512x512 | CT scan slice | Abdomen
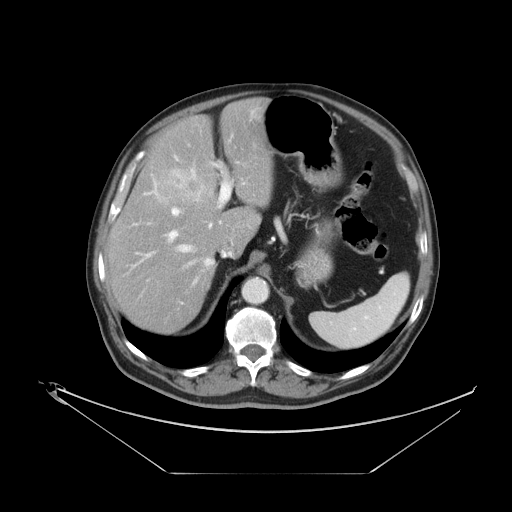 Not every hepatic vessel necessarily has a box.
The liver tumor lies within <box>188,181,199,194</box>. The most prominent 15 hepatic vessel regions (of 16) are located at <box>209,162,232,208</box>, <box>136,252,153,261</box>, <box>204,258,212,266</box>, <box>171,207,179,215</box>, <box>177,245,194,251</box>, <box>186,194,190,196</box>, <box>252,110,255,115</box>, <box>193,278,196,284</box>, <box>186,261,195,265</box>, <box>174,155,177,160</box>, <box>166,167,195,187</box>, <box>144,174,168,204</box>, <box>131,263,138,268</box>, <box>166,230,177,242</box>, <box>194,185,203,200</box>.